Image size 512x512 | Field of view 434 mm wide, 1.00 mm slice spacing | Computed tomography | Slice 569/605 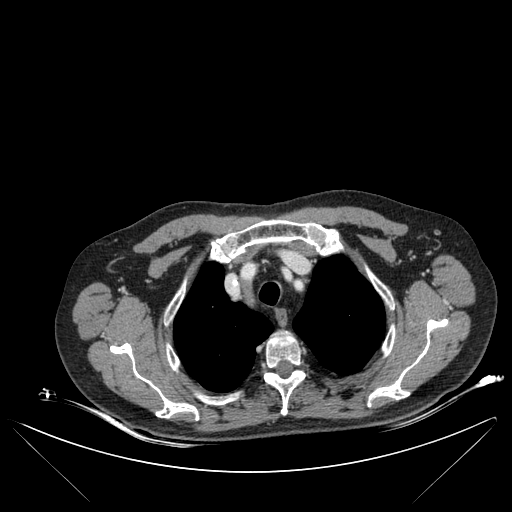
Lung: bounding box 174,262,273,391; 259,282,278,304; 293,255,384,374.
Bone: bounding box 167,282,184,320; 266,332,300,367; 264,370,305,414; 196,394,238,404; 367,319,447,406; 110,343,198,419; 382,326,395,355; 367,268,392,308; 166,345,179,370; 210,220,342,262.